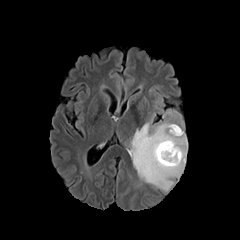
FLAIR MRI.
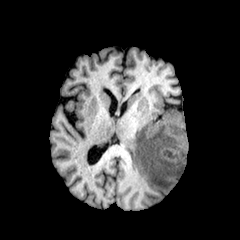
T1-weighted MRI.
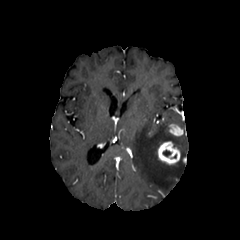
Post-contrast T1-weighted MR image of the same slice.
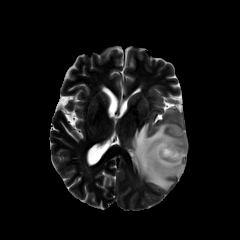
T2-weighted MRI.
Head
non-enhancing tumor core: box=[162, 149, 173, 157] | enhancing tumor: box=[169, 124, 183, 135]; box=[158, 141, 180, 164] | edema: box=[131, 121, 187, 190]